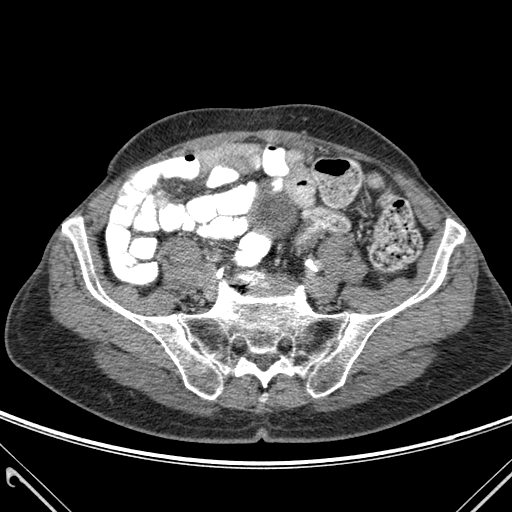

Computed tomography

Bone: bounding box 62, 217, 465, 399.